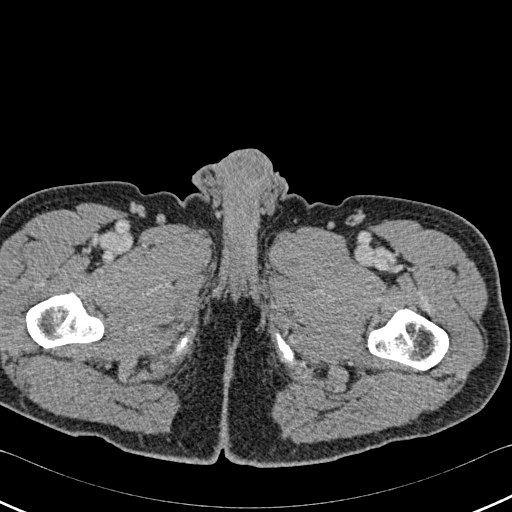
CT | Image size 512x512
Segmented structures:
- bone: (26,293,103,347), (276,333,293,364), (176,336,187,354), (368,309,448,369)